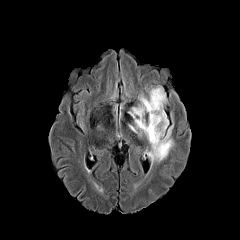
FLAIR MRI.
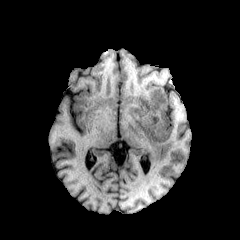
T1-weighted magnetic resonance.
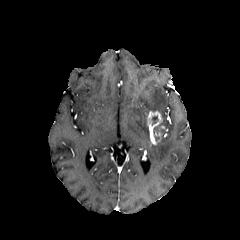
Post-contrast T1-weighted magnetic resonance.
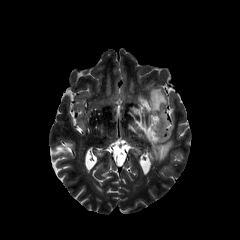
T2-weighted MRI of the same slice.
Head.
2 non-enhancing tumor core regions are bounded by <bbox>154, 121, 167, 137</bbox>, <bbox>142, 109, 148, 126</bbox>. The enhancing tumor lies within <bbox>146, 111, 162, 146</bbox>. 3 edema regions are bounded by <bbox>148, 123, 175, 167</bbox>, <bbox>140, 87, 168, 126</bbox>, <bbox>128, 105, 150, 142</bbox>.